Slice 20 of 37 | CT image | Liver

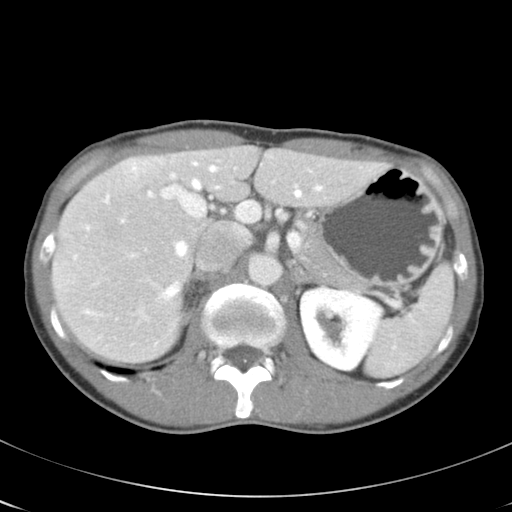

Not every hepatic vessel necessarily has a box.
Hepatic vessel: bounding box (left=267, top=154, right=269, bottom=156), (left=122, top=219, right=124, bottom=222), (left=163, top=186, right=205, bottom=216), (left=163, top=283, right=179, bottom=297), (left=193, top=180, right=199, bottom=188), (left=210, top=166, right=215, bottom=170), (left=171, top=173, right=174, bottom=177), (left=149, top=192, right=152, bottom=195), (left=133, top=163, right=136, bottom=169), (left=177, top=242, right=186, bottom=254), (left=194, top=162, right=197, bottom=165), (left=295, top=190, right=301, bottom=195), (left=237, top=201, right=250, bottom=222), (left=106, top=196, right=108, bottom=201), (left=316, top=186, right=321, bottom=189).
Liver tumor: bounding box (left=59, top=229, right=94, bottom=251).